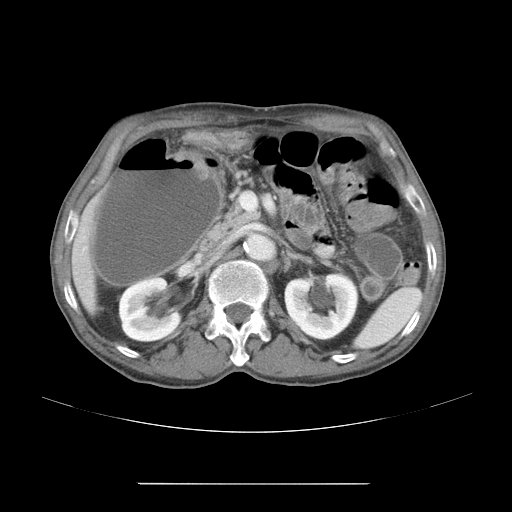 CT scan slice
Colon tumor: left=174, top=152, right=207, bottom=180; left=182, top=131, right=222, bottom=147.